Field of view 351x351 mm; CT scan slice 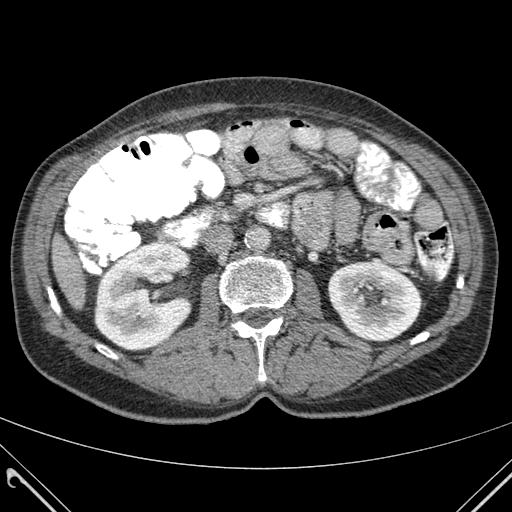

The liver is located at left=53, top=235, right=85, bottom=306. 2 kidney regions appear at left=329, top=262, right=420, bottom=340; left=96, top=242, right=189, bottom=348. 6 bone regions appear at left=411, top=332, right=428, bottom=343; left=48, top=287, right=59, bottom=313; left=232, top=318, right=282, bottom=380; left=220, top=256, right=292, bottom=312; left=457, top=277, right=463, bottom=287; left=97, top=345, right=116, bottom=358.